Slice 20 of 34 | 512x512 px | Abdomen | Computed tomography 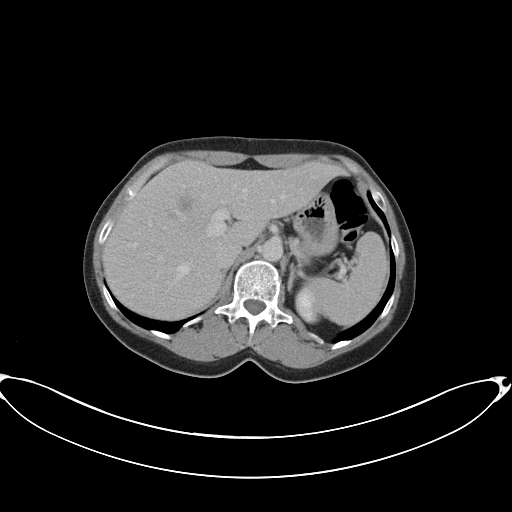 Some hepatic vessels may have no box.
hepatic vessel: 242 188 247 197, 281 195 285 198, 221 201 223 202, 208 210 227 236, 178 265 188 275, 234 185 235 186, 271 199 275 203 | liver tumor: 182 197 193 210